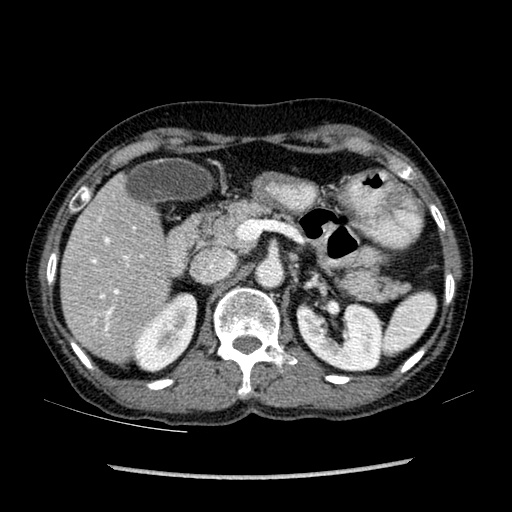 CT slice

Liver at <box>61,176,167,360</box>.
Kidney at <box>298,302,380,369</box>, <box>134,294,196,370</box>.